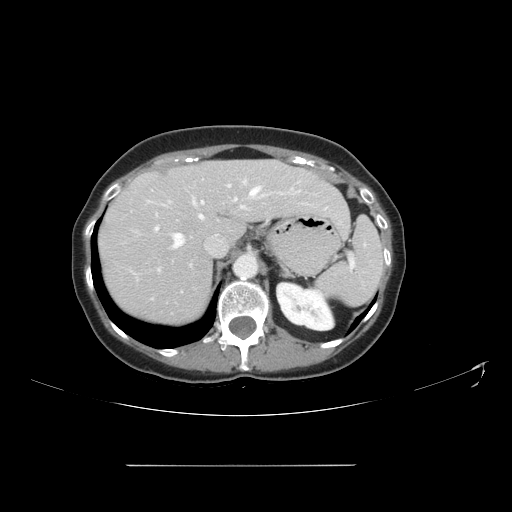

Abdomen, Computed tomography
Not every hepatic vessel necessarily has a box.
{
  "hepatic_vessel": [
    "<box>157,268,160,271</box>",
    "<box>181,291,182,292</box>",
    "<box>192,198,196,205</box>",
    "<box>243,180,246,184</box>",
    "<box>240,205,247,209</box>",
    "<box>249,186,270,198</box>",
    "<box>199,214,203,218</box>",
    "<box>173,233,183,247</box>",
    "<box>227,184,230,187</box>",
    "<box>278,192,284,194</box>",
    "<box>200,200,203,203</box>",
    "<box>129,269,131,271</box>",
    "<box>155,226,158,230</box>",
    "<box>233,198,236,201</box>"
  ]
}